FLAIR MR image.
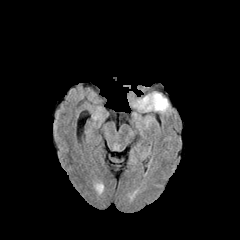
T1-weighted MRI.
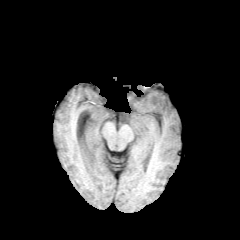
Post-contrast T1-weighted MR image.
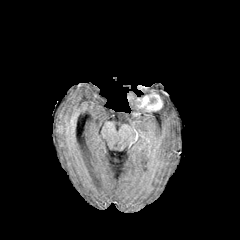
T2-weighted MRI.
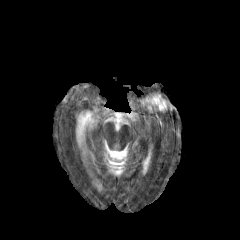
240x240
{
  "edema": [
    "x1=149 y1=92 x2=170 y2=112",
    "x1=131 y1=100 x2=148 y2=111"
  ],
  "enhancing_tumor": [
    "x1=137 y1=94 x2=162 y2=110"
  ]
}